CT image.

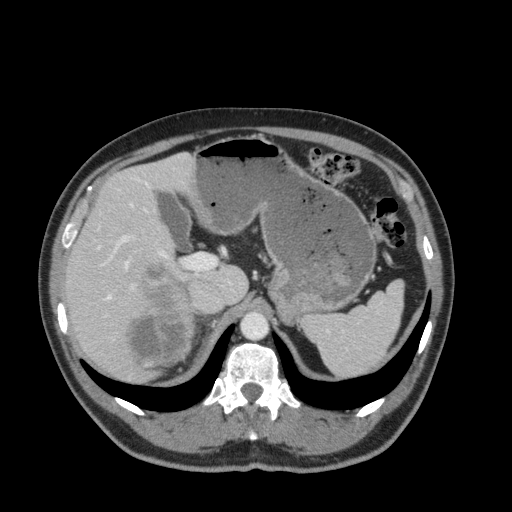
<segmentation>
  <liver>left=66, top=154, right=247, bottom=381</liver>
</segmentation>